Slice index 89; 240x240; Head; Field of view 240x240 mm
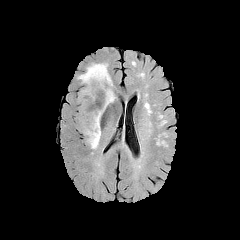
FLAIR MR image.
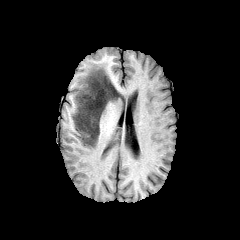
T1-weighted magnetic resonance of the same slice.
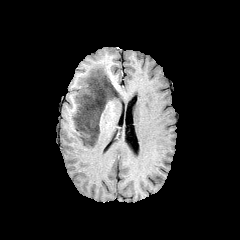
Same slice, post-contrast T1-weighted magnetic resonance.
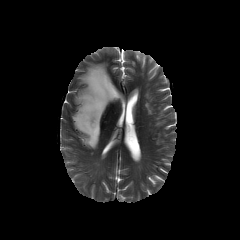
T2-weighted magnetic resonance of the same slice.
{
  "non-enhancing_tumor_core": [
    "box(75, 69, 117, 145)"
  ],
  "edema": [
    "box(87, 64, 107, 75)",
    "box(86, 130, 101, 149)",
    "box(79, 76, 86, 85)"
  ]
}